CT image; Slice 53/72

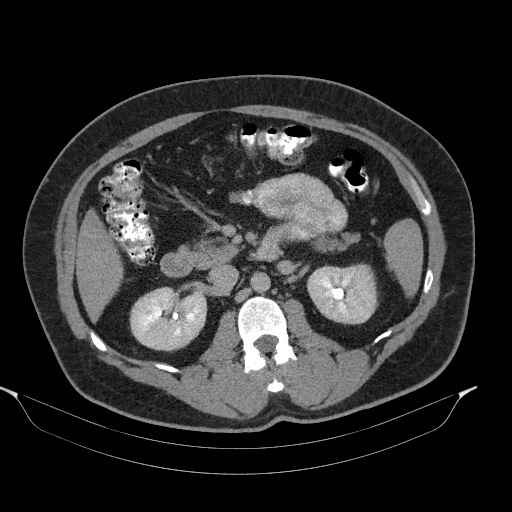 {
  "pancreas": [
    "l=316, t=233, r=359, b=250",
    "l=190, t=234, r=237, b=269"
  ]
}